CT scan slice; Slice 119 of 124

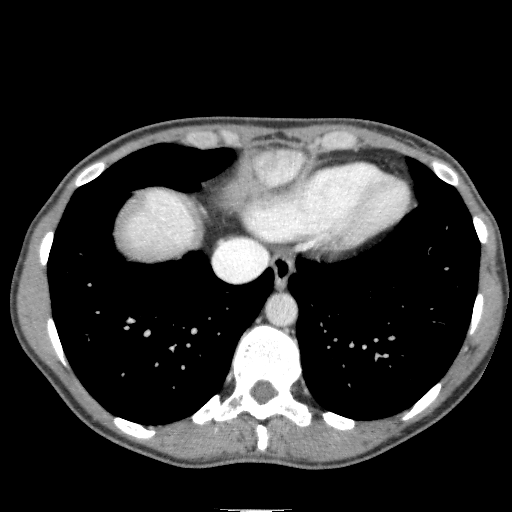
liver: (251,150,307,191), (116,189,197,260)